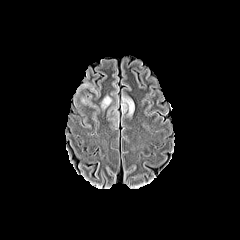
FLAIR MRI.
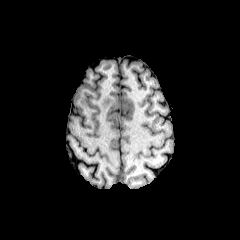
T1-weighted MR image.
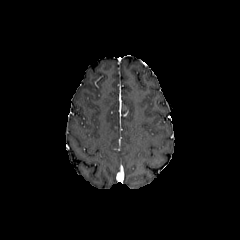
Post-contrast T1-weighted MR image.
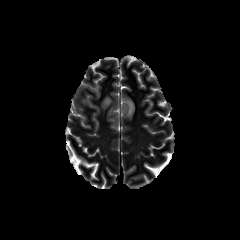
T2-weighted MR.
240x240 px
Findings:
* edema: box(101, 96, 111, 108); box(123, 97, 135, 115)
* enhancing tumor: box(121, 106, 128, 117)